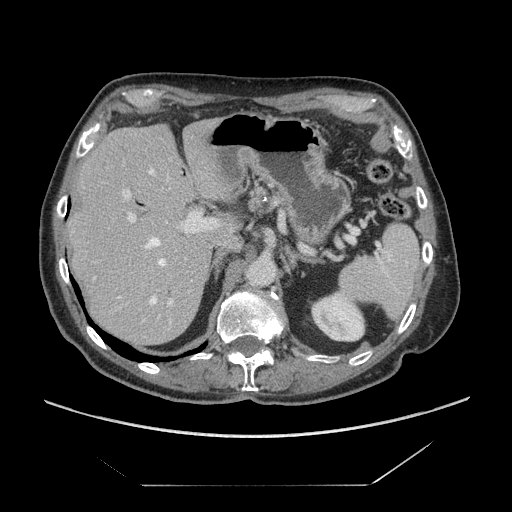
CT slice | 512x512 px
Pancreas at 247 184 269 213.